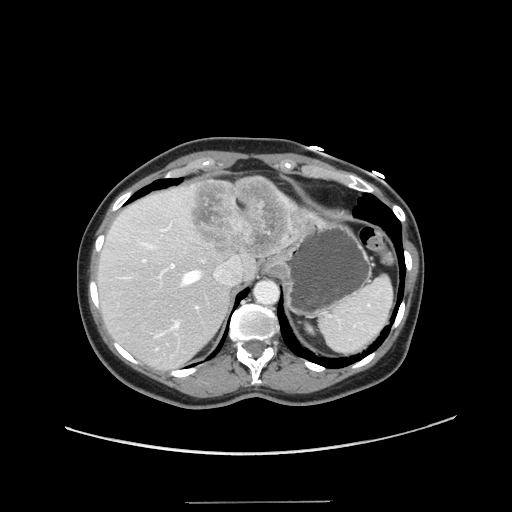

Abdomen; CT image
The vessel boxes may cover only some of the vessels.
Hepatic vessel: bounding box box=[214, 256, 240, 285]; box=[155, 333, 161, 336]; box=[172, 320, 178, 328]; box=[170, 264, 174, 267]; box=[159, 273, 161, 276]; box=[161, 228, 167, 230]; box=[183, 271, 200, 283]; box=[196, 306, 197, 307]; box=[124, 277, 127, 277].
Liver tumor: bounding box box=[188, 179, 290, 256].